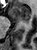 MR image | 37x50
Anterior hippocampus — (8, 6, 30, 22).